CT image
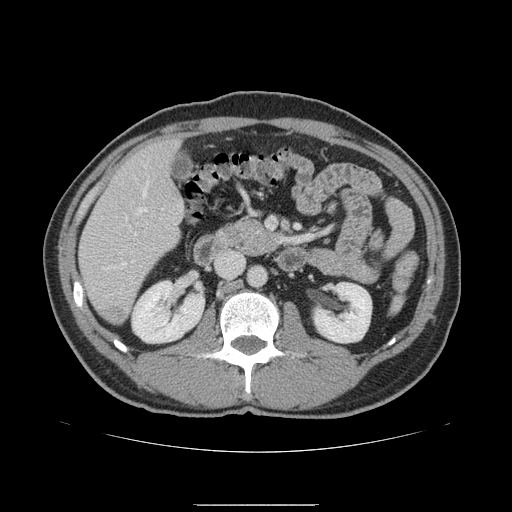 Pancreas: rect(213, 217, 282, 256).